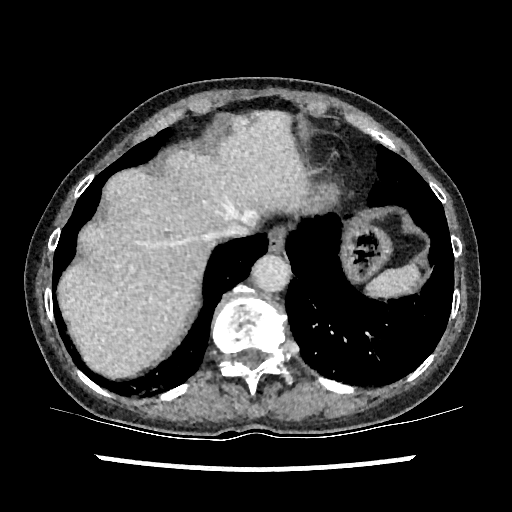

CT slice.

The liver is at l=59, t=111, r=310, b=377.